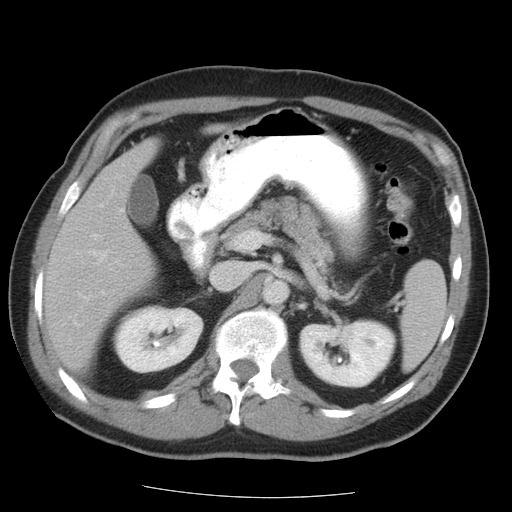 Abdomen. CT scan slice.
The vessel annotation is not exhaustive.
{"hepatic_vessel": ["(76, 324, 79, 326)", "(102, 291, 104, 294)", "(93, 234, 100, 237)", "(79, 293, 89, 299)", "(120, 209, 123, 211)", "(100, 205, 102, 206)", "(91, 251, 106, 260)"]}